Image width 240 mm.
FLAIR magnetic resonance.
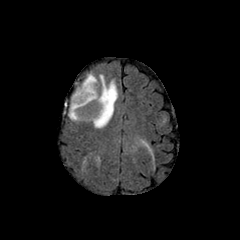
T1-weighted MR.
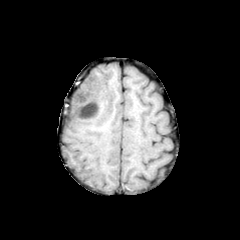
Post-contrast T1-weighted magnetic resonance.
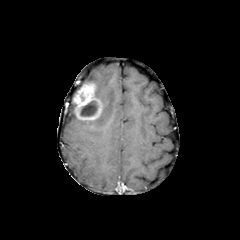
T2-weighted MRI.
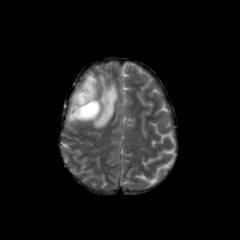
Enhancing tumor = x1=72, y1=82, x2=101, y2=120.
Edema = x1=69, y1=103, x2=81, y2=122; x1=84, y1=73, x2=117, y2=128.
Non-enhancing tumor core = x1=79, y1=101, x2=98, y2=116.